FLAIR MRI.
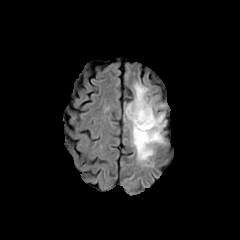
T1-weighted MRI.
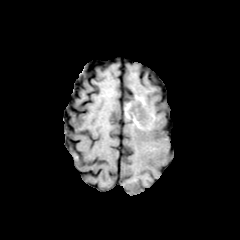
Post-contrast T1-weighted MRI.
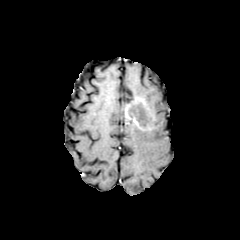
T2-weighted magnetic resonance.
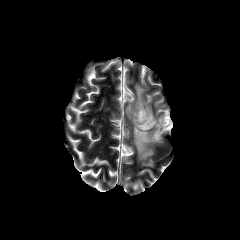
Head
2 non-enhancing tumor core regions are bounded by bbox=[128, 102, 156, 130]; bbox=[157, 119, 163, 132]. The edema is located at bbox=[124, 83, 166, 166]. 2 enhancing tumor regions appear at bbox=[126, 105, 137, 124]; bbox=[133, 97, 145, 104].